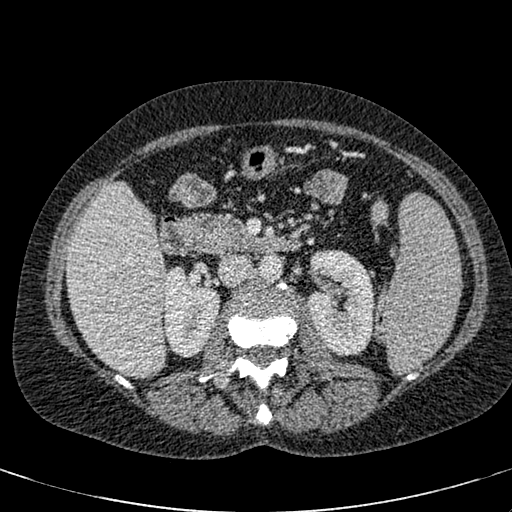 CT scan slice
2 kidney regions are bounded by x1=164, y1=267, x2=219, y2=355; x1=307, y1=251, x2=373, y2=355. The liver is at x1=65, y1=183, x2=166, y2=378.